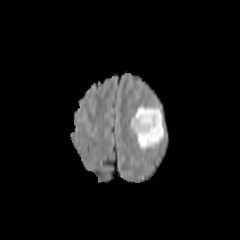
FLAIR magnetic resonance.
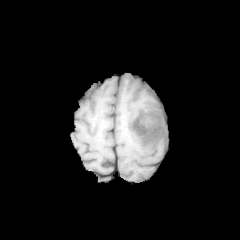
Same slice, T1-weighted MRI.
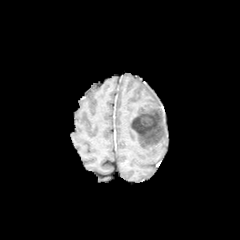
Same slice, post-contrast T1-weighted MR image.
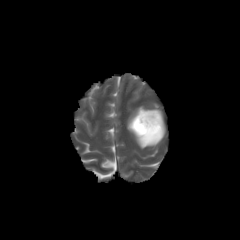
Same slice, T2-weighted MR.
Head. 240x240 px.
Segmented structures:
* edema: (127, 106, 167, 148)
* non-enhancing tumor core: (131, 114, 156, 136)